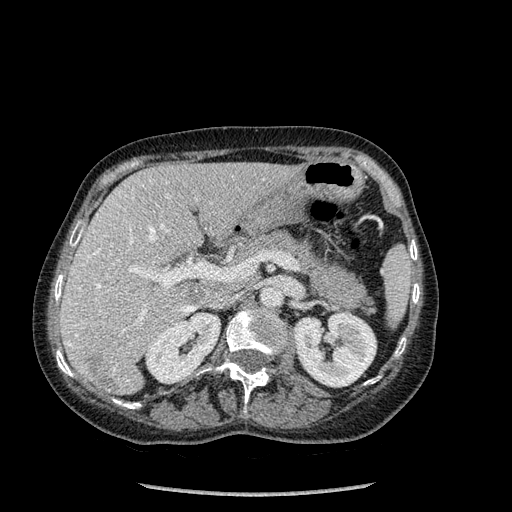
Abdomen; Image size 512x512; CT image

liver lesion: x1=86, y1=354, x2=115, y2=389; x1=185, y1=288, x2=206, y2=305 | liver: x1=60, y1=162, x2=301, y2=395 | kidney: x1=294, y1=313, x2=376, y2=386; x1=146, y1=313, x2=220, y2=383 | bone: x1=56, y1=350, x2=72, y2=376; x1=409, y1=240, x2=417, y2=260; x1=69, y1=230, x2=80, y2=246; x1=412, y1=283, x2=419, y2=303; x1=112, y1=398, x2=140, y2=408; x1=54, y1=274, x2=63, y2=301; x1=197, y1=308, x2=287, y2=412; x1=364, y1=376, x2=379, y2=384; x1=394, y1=337, x2=406, y2=356